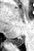
34x51, MRI, Hippocampus
Segmented structures:
- posterior hippocampus: {"x1": 9, "y1": 38, "x2": 23, "y2": 46}